CT scan slice; Slice 535/677
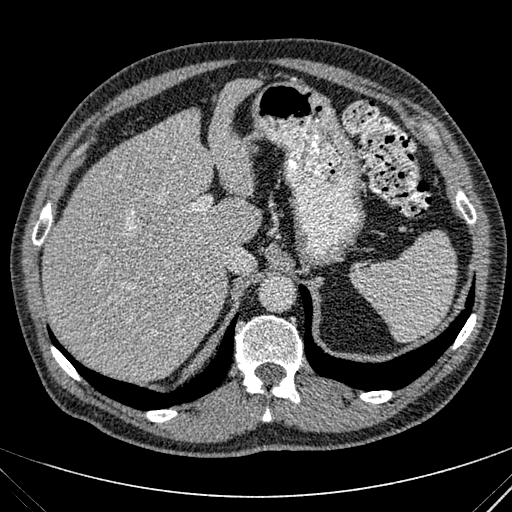
<segmentation>
  <liver>[44, 79, 261, 379]</liver>
</segmentation>